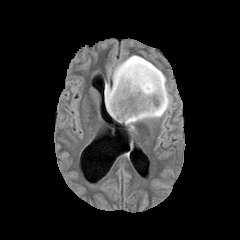
FLAIR magnetic resonance.
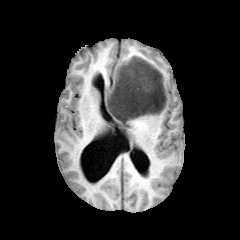
T1-weighted magnetic resonance.
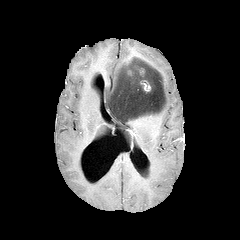
Post-contrast T1-weighted MRI.
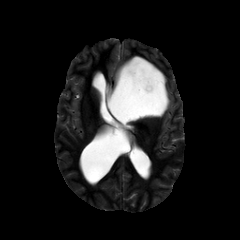
T2-weighted MR.
Segmented structures:
- edema: box(105, 53, 172, 131); box(104, 90, 121, 123)
- enhancing tumor: box(140, 80, 151, 92)
- non-enhancing tumor core: box(105, 57, 166, 123)